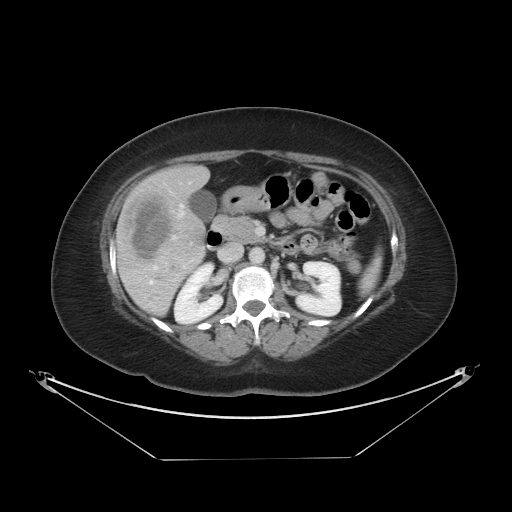

Abdomen. CT. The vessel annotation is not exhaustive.
{"liver_tumor": ["x1=128, y1=196, x2=175, y2=259"], "hepatic_vessel": ["x1=190, y1=242, x2=192, y2=244", "x1=178, y1=204, x2=183, y2=216", "x1=153, y1=265, x2=157, y2=269", "x1=172, y1=235, x2=178, y2=240", "x1=149, y1=280, x2=152, y2=284"]}